FLAIR MR.
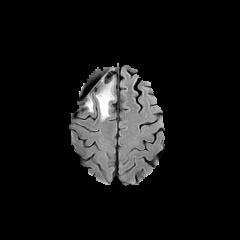
T1-weighted magnetic resonance.
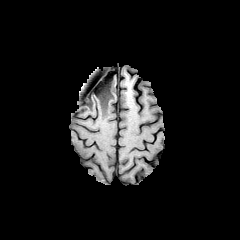
Post-contrast T1-weighted MRI.
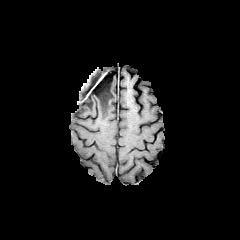
T2-weighted MR.
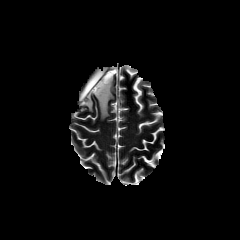
Head
Edema: bounding box [86, 79, 114, 121].
Non-enhancing tumor core: bounding box [84, 80, 111, 108].